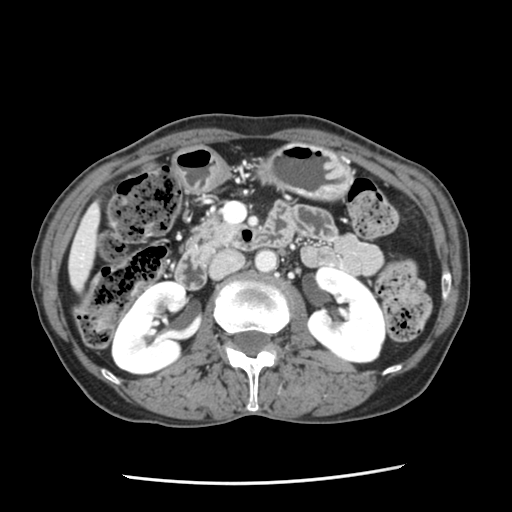

Abdomen; CT scan slice
The pancreas is at box(193, 214, 242, 259).